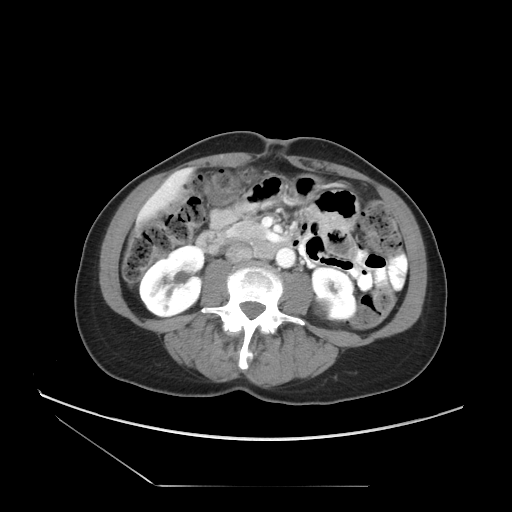 CT image. Image size 512x512.
The pancreas is located at box=[229, 221, 264, 238].